Slice 79 of 155, Image size 240x240, Head
FLAIR MRI.
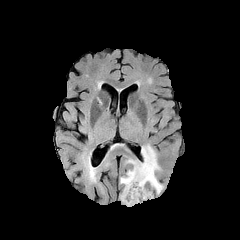
T1-weighted MRI.
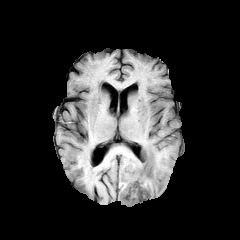
Post-contrast T1-weighted MRI.
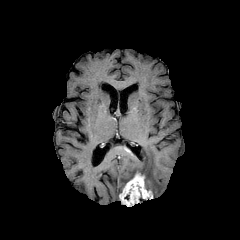
T2-weighted MRI.
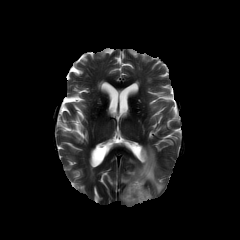
Edema: [120, 144, 163, 194].
Enhancing tumor: [119, 172, 152, 206].